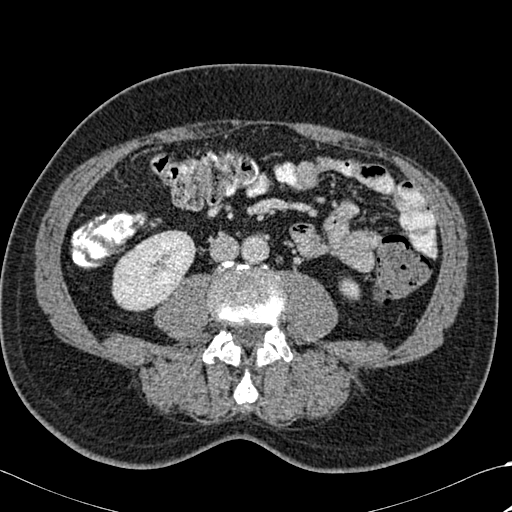
512x512; CT image
Kidney at (113, 231, 194, 309), (343, 282, 357, 296).
Bone at (203, 261, 292, 404).